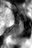 Hippocampus, Magnetic resonance
The posterior hippocampus lies within [x1=12, y1=22, x2=23, y2=40].